Computed tomography | Field of view 446 mm wide, 2.50 mm slice spacing | Abdomen

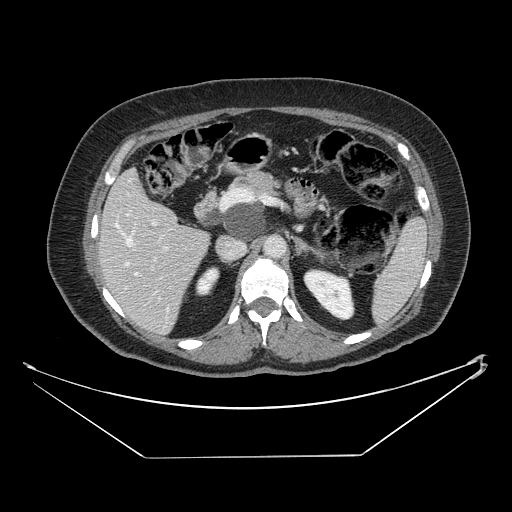
Findings:
- pancreatic tumor: bbox=[213, 203, 263, 238]
- pancreas: bbox=[221, 170, 283, 242]